Field of view 477 mm wide, 2.50 mm slice spacing, CT slice 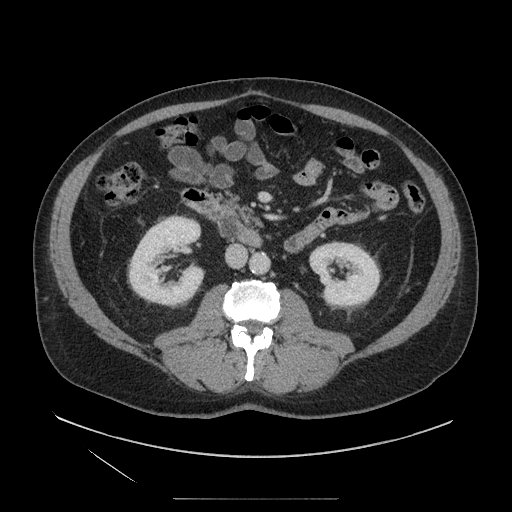
Pancreas: (208,203,243,242).
Pancreatic tumor: (219,214,237,237).